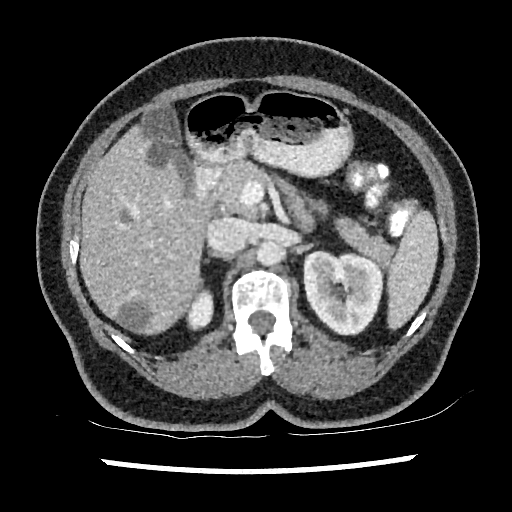

CT slice. Abdomen.
Liver = (x1=80, y1=127, x2=204, y2=333).
Liver lesion = (x1=115, y1=303, x2=148, y2=330), (x1=147, y1=144, x2=168, y2=164), (x1=121, y1=211, x2=132, y2=222).
Kidney = (x1=189, y1=293, x2=211, y2=327), (x1=302, y1=252, x2=381, y2=334).